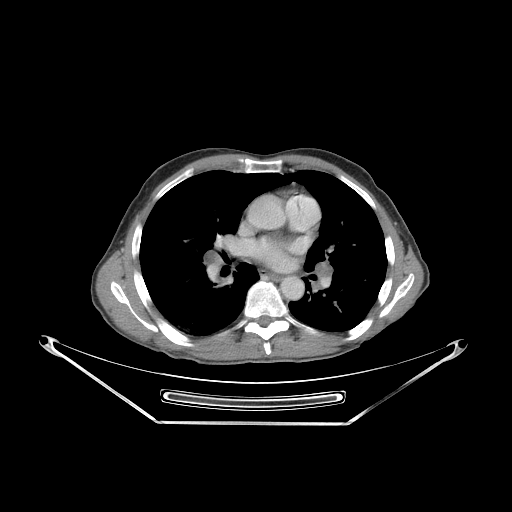
CT slice | Chest
Annotated regions:
* bone: region(132, 226, 141, 256); region(245, 282, 288, 353); region(245, 159, 280, 172); region(347, 320, 371, 339); region(346, 181, 374, 207); region(157, 178, 180, 196); region(376, 274, 413, 316); region(111, 268, 206, 345); region(385, 237, 394, 264)
* lung: region(140, 170, 386, 335)